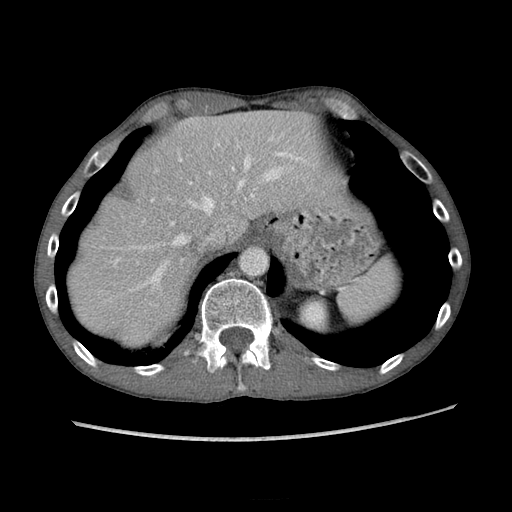

Liver, CT
{
  "liver": [
    "rect(68, 109, 365, 346)"
  ],
  "kidney": [
    "rect(305, 303, 322, 324)"
  ]
}